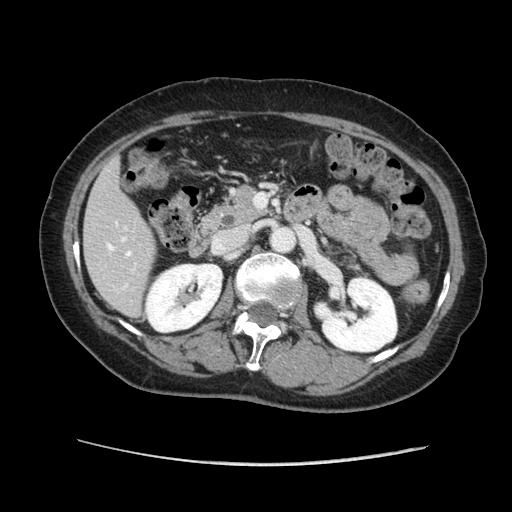

CT scan slice
The pancreas is located at [206, 185, 265, 229].